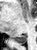

MRI. Posterior hippocampus: bounding box [14, 35, 26, 43].